Slice 96/155
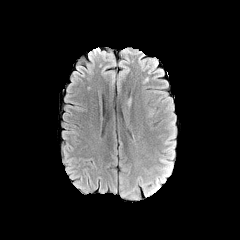
FLAIR MR.
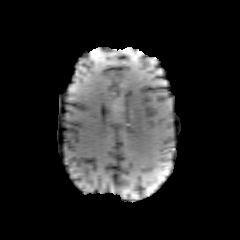
T1-weighted MRI of the same slice.
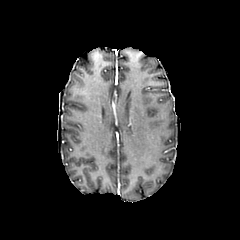
Same slice, post-contrast T1-weighted MRI.
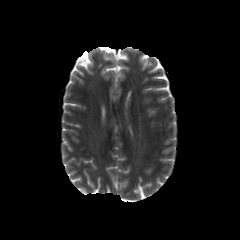
T2-weighted MR image.
edema: [167,117,176,140]